Medial temporal lobe; MR image; Slice 8 of 36; Field of view 36 mm wide, 1.00 mm slice spacing 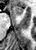
The anterior hippocampus is bounded by 12:6:23:15.